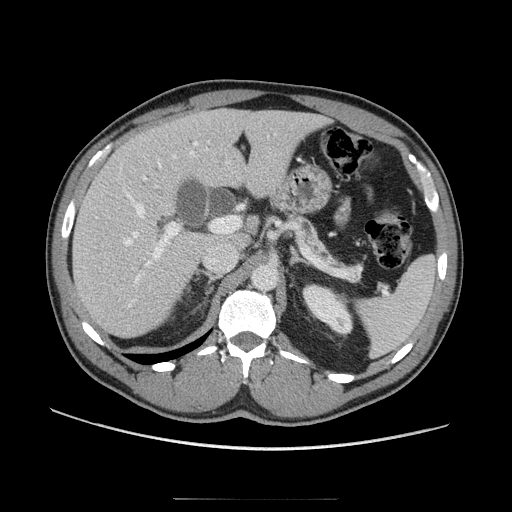

CT

The pancreas is bounded by 287, 213, 345, 268.